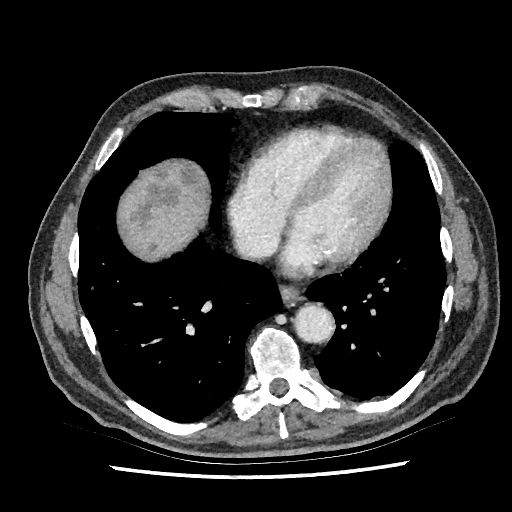 Abdomen | CT image | 512x512 px
Hepatic lesion = box(181, 164, 200, 184); box(147, 242, 157, 251); box(152, 164, 169, 179); box(128, 183, 180, 231).
Liver = box(119, 161, 204, 256).